FLAIR MRI.
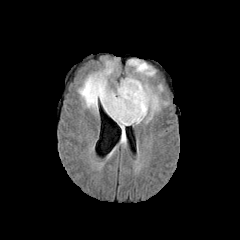
T1-weighted MRI.
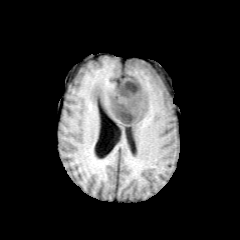
Post-contrast T1-weighted MR image.
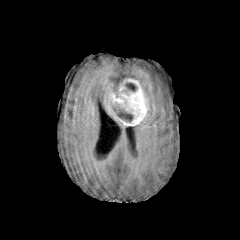
T2-weighted MR.
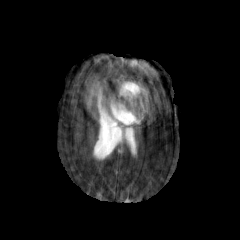
Edema: bbox(127, 59, 159, 120); bbox(77, 60, 126, 144).
Enhancing tumor: bbox(108, 77, 149, 126).
Non-enhancing tumor core: bbox(113, 106, 133, 122); bbox(123, 83, 137, 92).